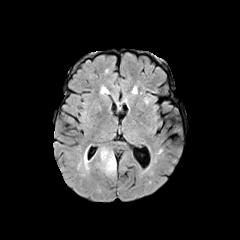
FLAIR magnetic resonance.
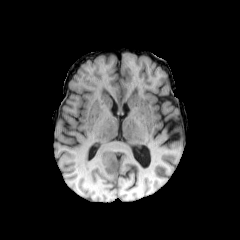
T1-weighted MR.
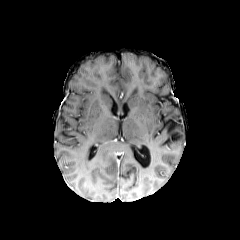
Post-contrast T1-weighted MR image.
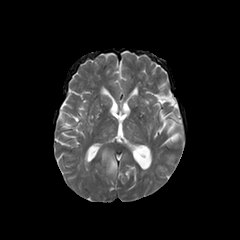
T2-weighted MRI.
Image size 240x240
- edema: [x1=100, y1=147, x2=116, y2=174], [x1=83, y1=147, x2=89, y2=170]